FLAIR MR.
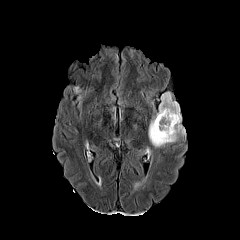
T1-weighted MR image.
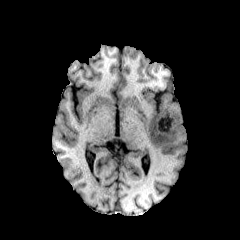
Post-contrast T1-weighted magnetic resonance.
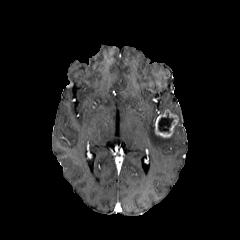
T2-weighted MR.
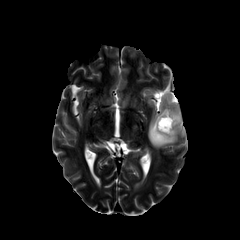
Head
Edema = {"x1": 148, "y1": 93, "x2": 186, "y2": 149}.
Enhancing tumor = {"x1": 154, "y1": 109, "x2": 178, "y2": 138}.
Non-enhancing tumor core = {"x1": 158, "y1": 111, "x2": 173, "y2": 133}.